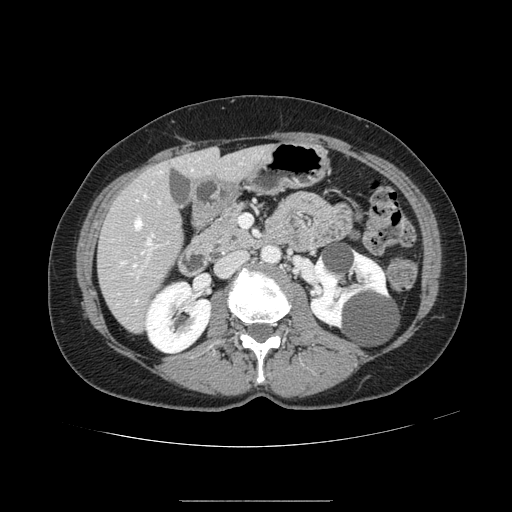

CT image; 512x512
• pancreatic tumor: bbox=[209, 250, 222, 260]
• pancreas: bbox=[196, 200, 263, 260]